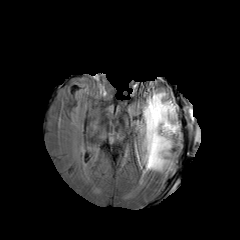
FLAIR magnetic resonance.
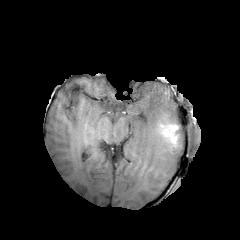
Same slice, T1-weighted MRI.
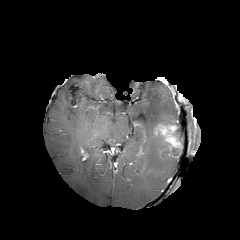
Same slice, post-contrast T1-weighted MR.
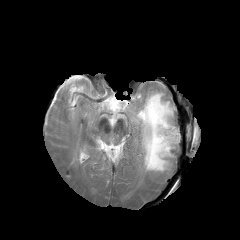
T2-weighted magnetic resonance.
{
  "edema": [
    {"x1": 128, "y1": 88, "x2": 180, "y2": 175}
  ],
  "non-enhancing_tumor_core": [
    {"x1": 170, "y1": 131, "x2": 179, "y2": 147}
  ],
  "enhancing_tumor": [
    {"x1": 155, "y1": 124, "x2": 176, "y2": 144}
  ]
}